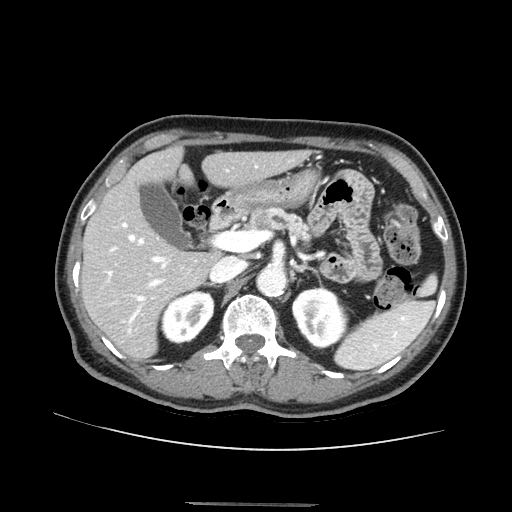
Abdomen | Computed tomography

<segmentation>
  <pancreatic_tumor>(left=255, top=214, right=269, bottom=229)</pancreatic_tumor>
  <pancreas>(left=246, top=209, right=310, bottom=240)</pancreas>
</segmentation>